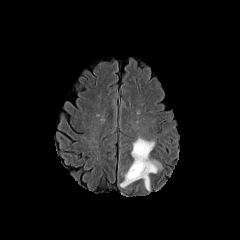
FLAIR MR image.
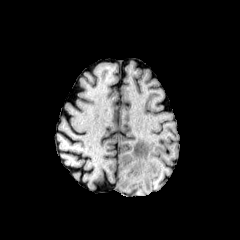
Same slice, T1-weighted MR image.
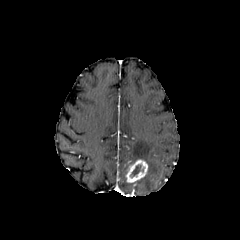
Post-contrast T1-weighted MRI of the same slice.
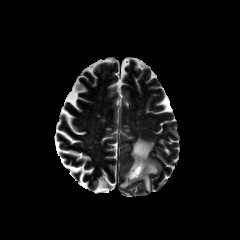
Same slice, T2-weighted MR image.
<segmentation>
  <enhancing_tumor>x1=125, y1=159, x2=148, y2=184</enhancing_tumor>
  <edema>x1=143, y1=175, x2=150, y2=191; x1=131, y1=137, x2=161, y2=173</edema>
  <non-enhancing_tumor_core>x1=131, y1=166, x2=140, y2=177</non-enhancing_tumor_core>
</segmentation>